FLAIR MRI.
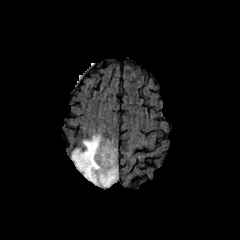
T1-weighted MR image.
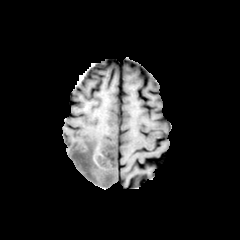
Post-contrast T1-weighted magnetic resonance.
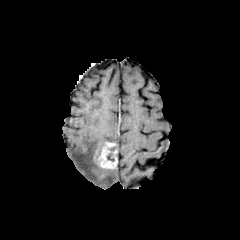
T2-weighted MR image.
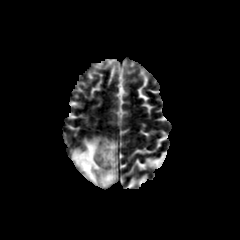
Brain
Enhancing tumor = (94,141,117,180).
Edema = (71,135,118,187).